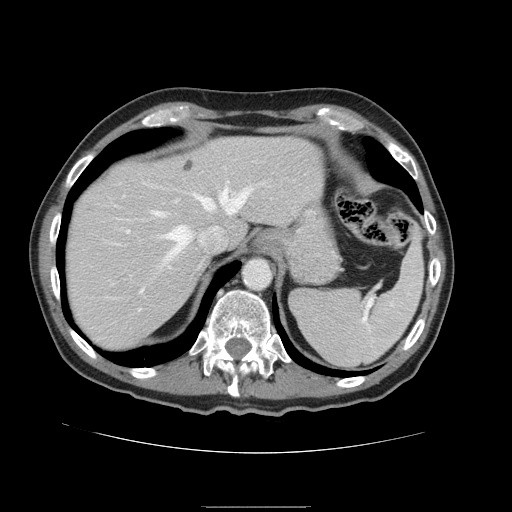

Image size 512x512; Computed tomography
<segmentation>
  <spleen>bbox(289, 236, 423, 367)</spleen>
</segmentation>